FLAIR MRI.
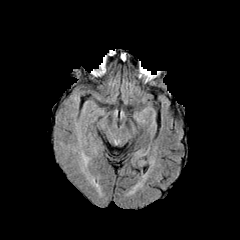
T1-weighted MR image.
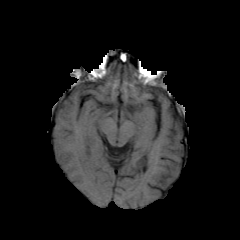
Post-contrast T1-weighted MRI.
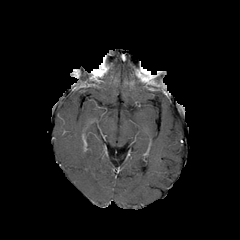
T2-weighted MRI.
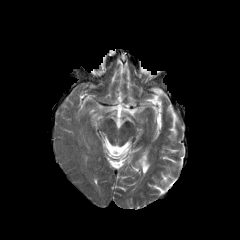
Edema: 82:153:90:164.